CT, 512x512, Slice index 346, Image width 380 mm 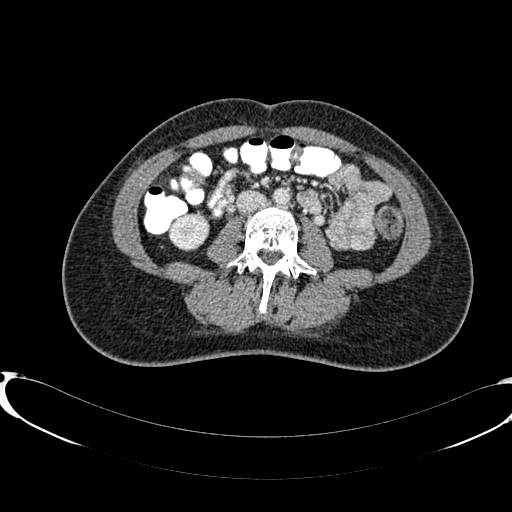
Kidney: bounding box box=[170, 216, 206, 248].